Liver; CT

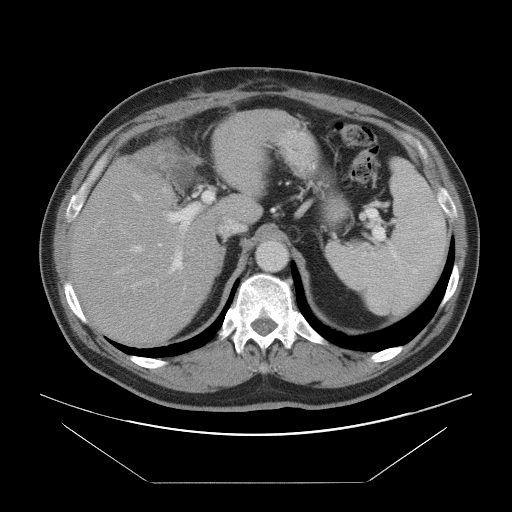
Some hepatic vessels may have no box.
The liver tumor is located at (x1=130, y1=149, x2=162, y2=176). 6 hepatic vessel regions appear at (x1=132, y1=285, x2=135, y2=288), (x1=134, y1=194, x2=140, y2=199), (x1=170, y1=266, x2=175, y2=270), (x1=178, y1=259, x2=182, y2=268), (x1=224, y1=217, x2=226, y2=218), (x1=157, y1=280, x2=157, y2=284).